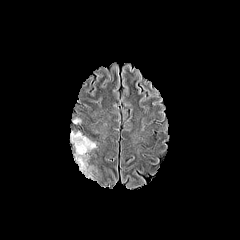
FLAIR magnetic resonance.
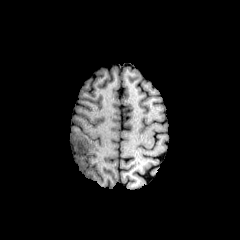
T1-weighted magnetic resonance of the same slice.
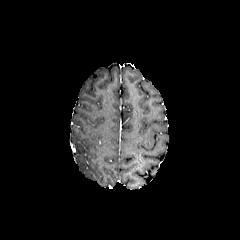
Post-contrast T1-weighted MRI.
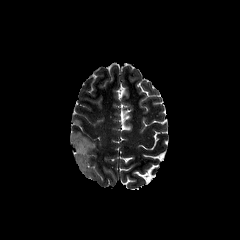
T2-weighted MR.
Head; Image size 240x240
The edema lies within box=[70, 131, 96, 173].